Brain.
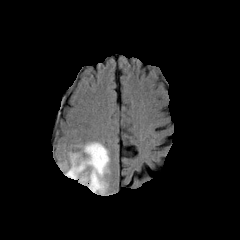
FLAIR MR.
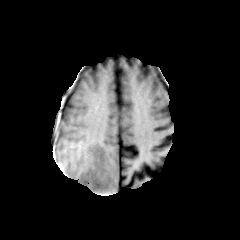
T1-weighted MRI.
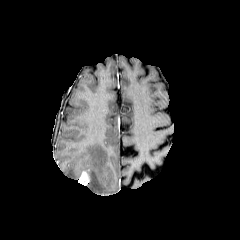
Same slice, post-contrast T1-weighted MR image.
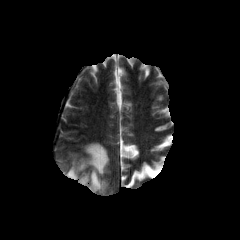
T2-weighted MR of the same slice.
The edema is at (66,142,109,192). The enhancing tumor is bounded by (78,171,89,185).